CT image | Image size 512x512 | Abdomen | Field of view 382x382 mm

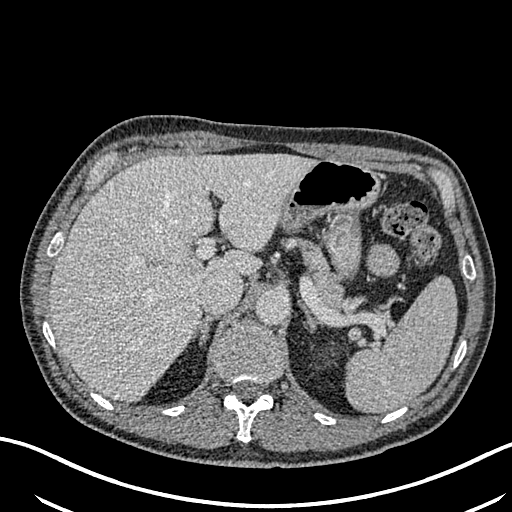
Annotated regions:
* liver: [49,154,317,402]